Slice index 29. Magnetic resonance.

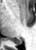 {
  "posterior_hippocampus": [
    "[12,40,21,44]"
  ]
}